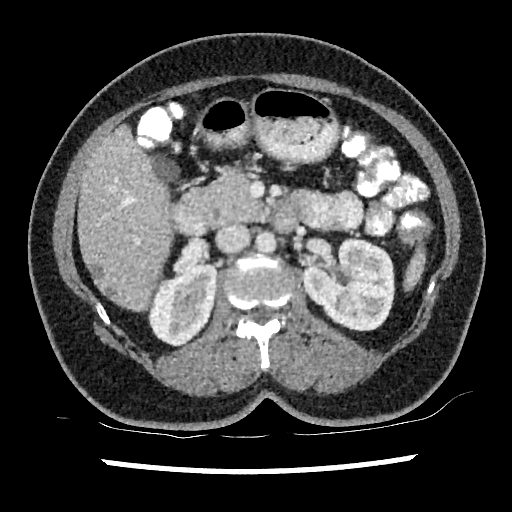
Liver. CT image. 512x512.

kidney:
  - [150,257,216,344]
  - [304,240,393,329]
liver:
  - [78,125,169,309]
liver_lesion:
  - [105,287,114,296]
  - [152,157,176,181]
  - [90,265,101,277]